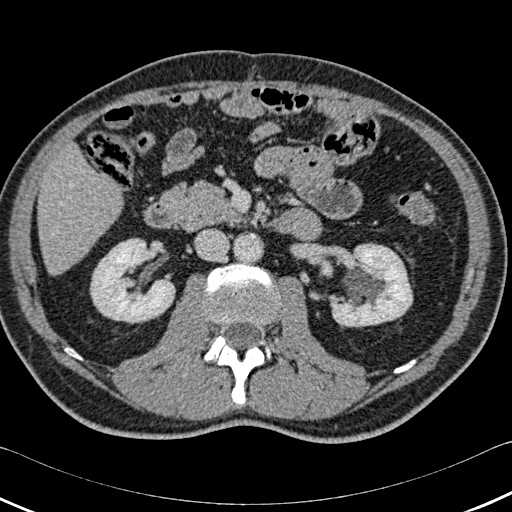
Abdomen, CT slice

Annotated regions:
- bone: [x1=65, y1=348, x2=81, y2=359], [x1=394, y1=360, x2=414, y2=372], [x1=204, y1=336, x2=263, y2=404], [x1=205, y1=264, x2=277, y2=323]
- kidney: [x1=333, y1=244, x2=411, y2=326], [x1=91, y1=239, x2=174, y2=322], [x1=322, y1=262, x2=331, y2=274]
- liver: [x1=38, y1=147, x2=122, y2=274]